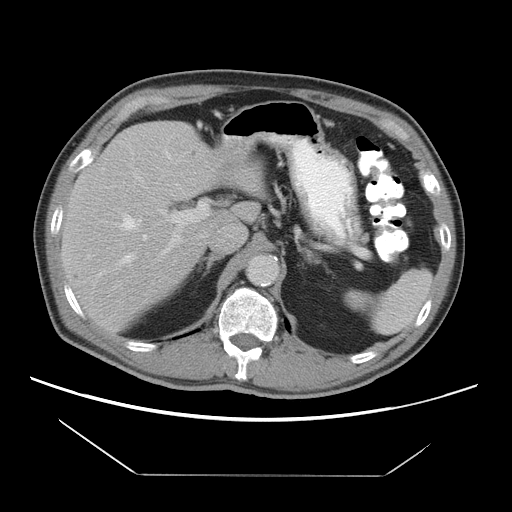 Computed tomography. Abdomen.

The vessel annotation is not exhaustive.
12 hepatic vessel regions appear at 116,267,118,269; 145,187,147,188; 161,233,181,254; 119,254,135,264; 155,200,156,201; 159,209,164,213; 87,255,90,258; 163,150,170,158; 113,223,116,224; 168,200,210,229; 121,213,140,229; 143,235,146,239.